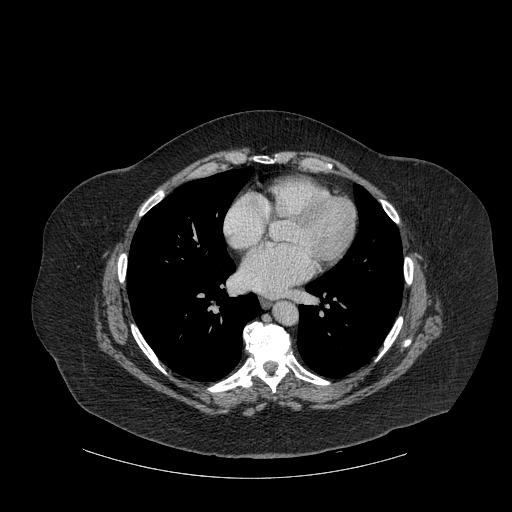 Computed tomography. Chest.
Annotated regions:
* bone: [x1=376, y1=317, x2=402, y2=360], [x1=208, y1=322, x2=329, y2=392], [x1=254, y1=156, x2=273, y2=163], [x1=404, y1=257, x2=413, y2=283], [x1=381, y1=200, x2=398, y2=222], [x1=118, y1=254, x2=126, y2=282], [x1=140, y1=191, x2=163, y2=215], [x1=131, y1=325, x2=166, y2=373]
* lung: [x1=297, y1=187, x2=402, y2=377], [x1=127, y1=167, x2=259, y2=381]